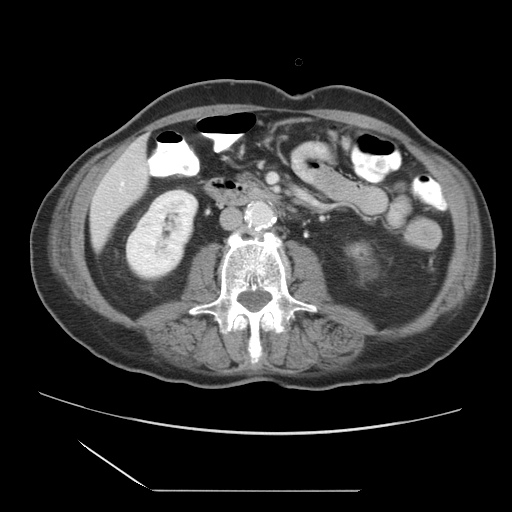

Image size 512x512 | Computed tomography
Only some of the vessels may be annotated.
Findings:
• hepatic vessel: region(120, 182, 124, 190)